Slice 41 of 124, CT scan slice

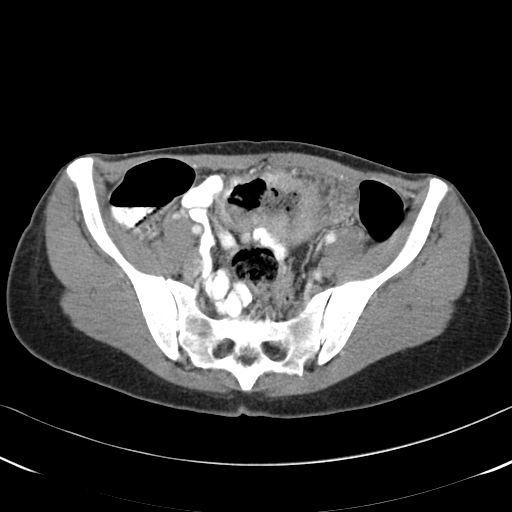
The colon tumor lies within (217,173,321,242).